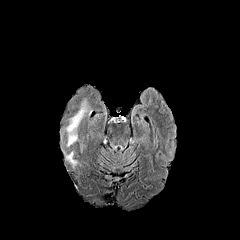
FLAIR magnetic resonance.
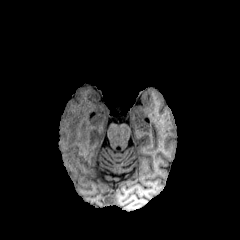
Same slice, T1-weighted MR.
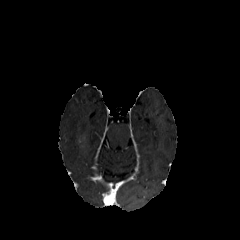
Post-contrast T1-weighted MR image of the same slice.
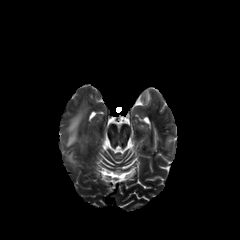
T2-weighted MR image.
edema:
  - 62 99 92 148
  - 65 152 77 165